Image size 240x240 | Brain | Slice 72/155
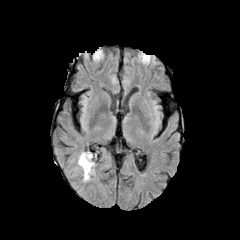
FLAIR magnetic resonance.
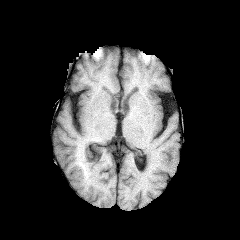
T1-weighted MRI of the same slice.
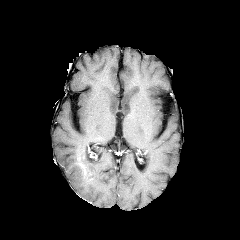
Post-contrast T1-weighted MR image.
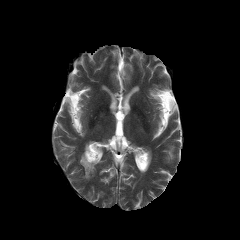
T2-weighted MR.
The non-enhancing tumor core is located at [79, 151, 95, 178]. The edema is bounded by [77, 151, 95, 180].